CT image, Abdomen, 512x512 px 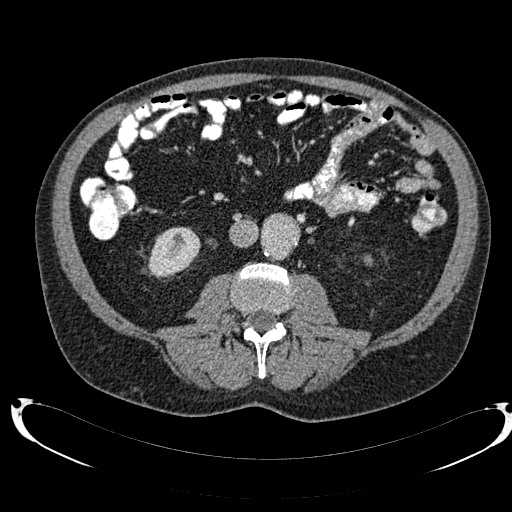
2 kidney regions are bounded by left=364, top=255, right=372, bottom=264; left=148, top=227, right=200, bottom=277.